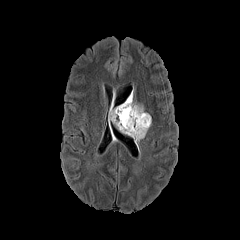
FLAIR MRI.
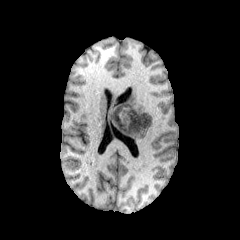
T1-weighted magnetic resonance.
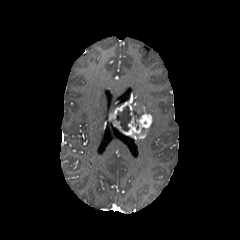
Post-contrast T1-weighted MR.
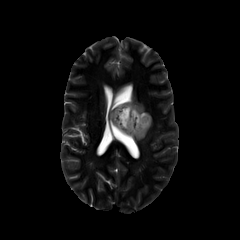
T2-weighted MR image.
240x240 px
Enhancing tumor: region(108, 95, 152, 139).
Non-enhancing tumor core: region(114, 102, 144, 131).